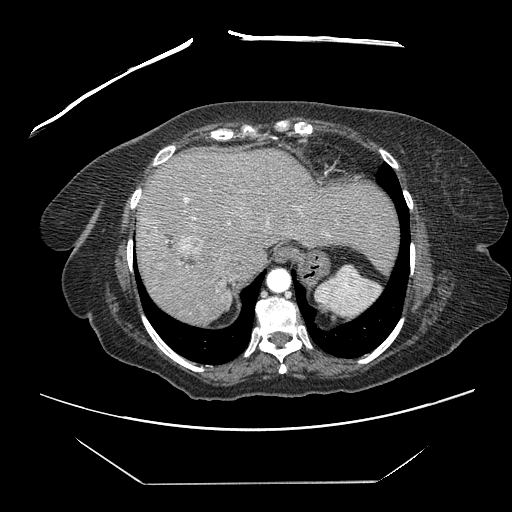 CT slice
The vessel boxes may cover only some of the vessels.
Liver tumor: (left=181, top=238, right=202, bottom=253).
Hepatic vessel: (left=184, top=198, right=187, bottom=201).